Slice 94/155
FLAIR MR.
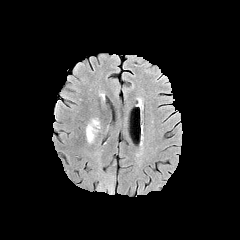
T1-weighted magnetic resonance.
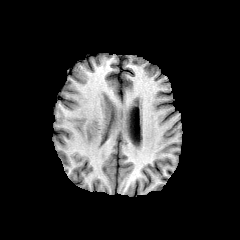
Post-contrast T1-weighted MR image.
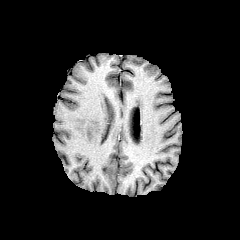
T2-weighted MRI.
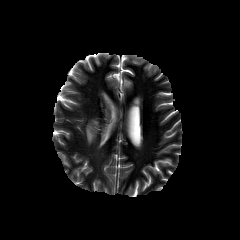
The edema is at [x1=86, y1=118, x2=100, y2=143].